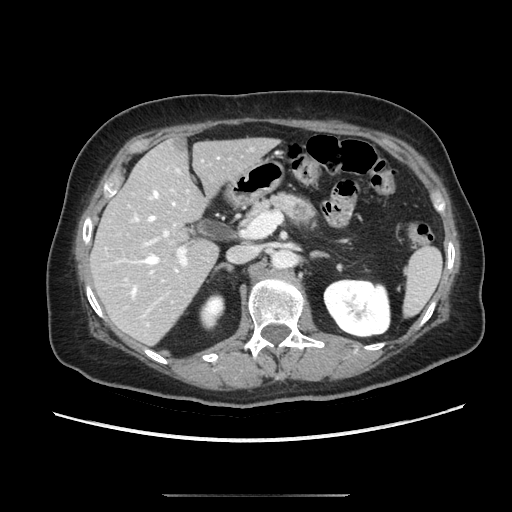
512x512 px, CT image

Pancreas: bounding box 244:195:313:223.
Pancreatic tumor: bounding box 293:203:307:217.